Brain; Image width 240 mm; Slice index 62
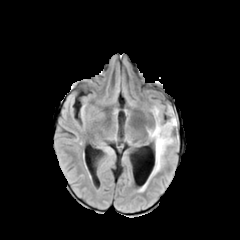
FLAIR magnetic resonance.
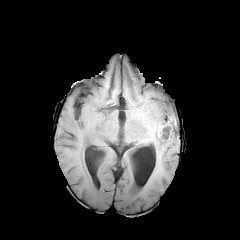
T1-weighted MR of the same slice.
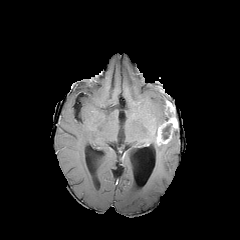
Same slice, post-contrast T1-weighted magnetic resonance.
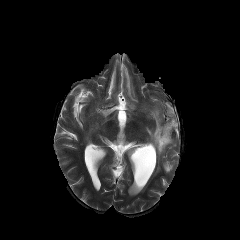
T2-weighted MR image.
Edema — region(147, 104, 175, 178).
Non-enhancing tumor core — region(162, 122, 173, 139).
Enhancing tumor — region(156, 124, 169, 145); region(168, 115, 177, 128).